CT scan slice

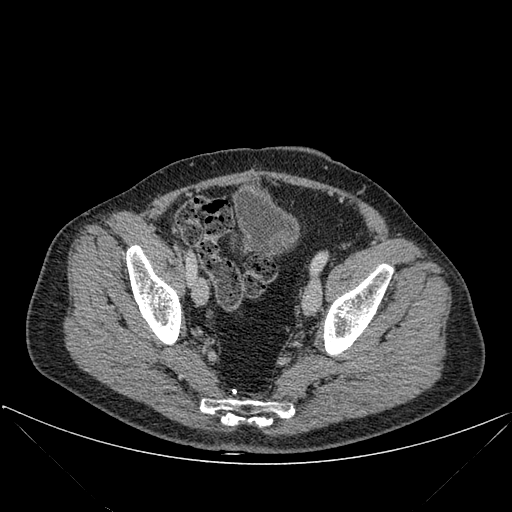

Bone — rect(248, 417, 273, 427); rect(200, 399, 294, 417); rect(221, 413, 245, 426); rect(324, 264, 393, 354); rect(126, 245, 180, 344).